Computed tomography | Abdomen | Image width 380 mm
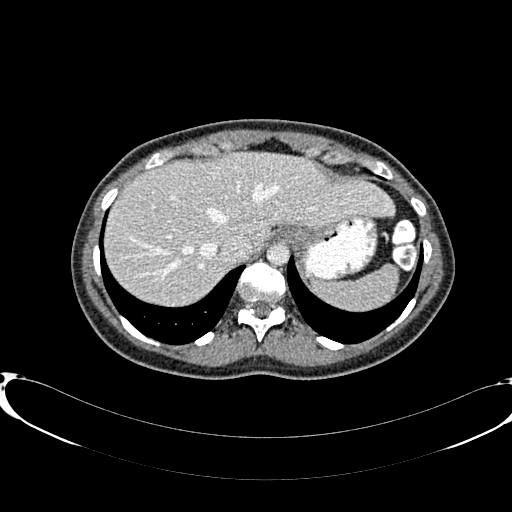

Liver = region(105, 152, 395, 306).